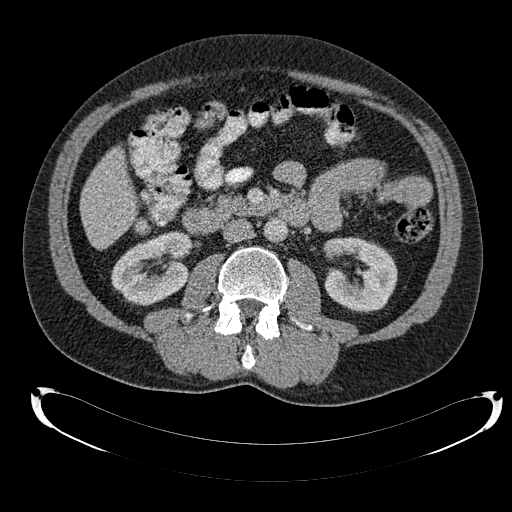
Abdomen; CT

Kidney: bounding box <bbox>325, 238, 396, 310</bbox>, <bbox>112, 232, 189, 304</bbox>.
Liver: bounding box <bbox>82, 148, 136, 248</bbox>.